FLAIR MRI.
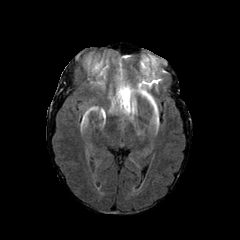
T1-weighted magnetic resonance.
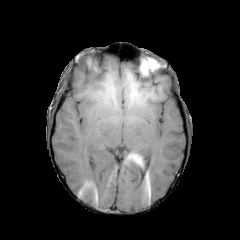
Post-contrast T1-weighted magnetic resonance.
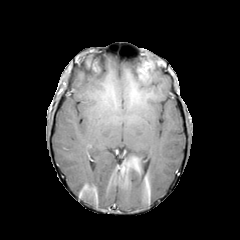
T2-weighted MR.
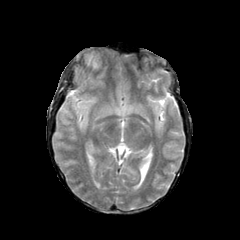
240x240. Head.
edema:
  - (120, 84, 129, 113)
  - (82, 106, 88, 125)
  - (139, 70, 159, 114)